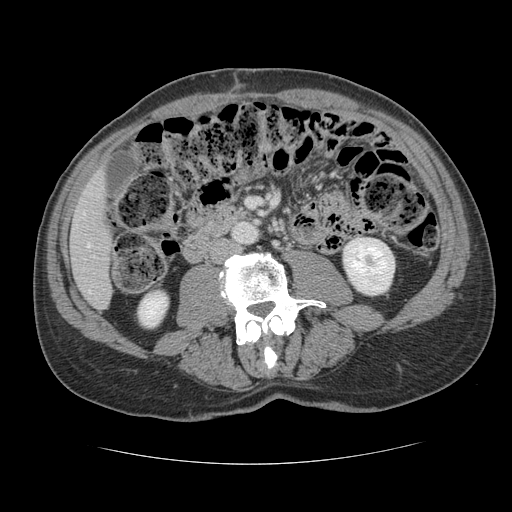

512x512 | CT scan slice

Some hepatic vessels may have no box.
3 hepatic vessel regions are bounded by l=87, t=243, r=90, b=246; l=83, t=212, r=84, b=213; l=89, t=290, r=90, b=291.